FLAIR magnetic resonance.
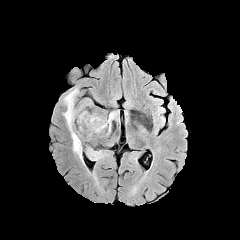
T1-weighted MR image.
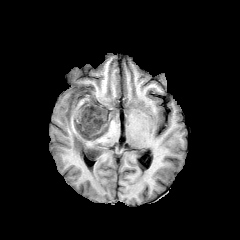
Post-contrast T1-weighted MR image.
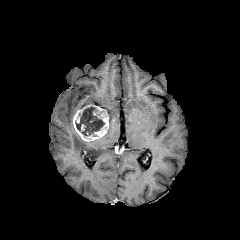
T2-weighted MR image.
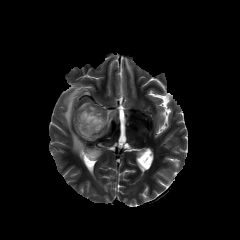
240x240 px
Segmented structures:
* non-enhancing tumor core: [x1=75, y1=105, x2=104, y2=135]
* enhancing tumor: [x1=73, y1=104, x2=109, y2=141]
* edema: [x1=86, y1=148, x2=104, y2=160], [x1=108, y1=110, x2=119, y2=132], [x1=62, y1=87, x2=82, y2=160]